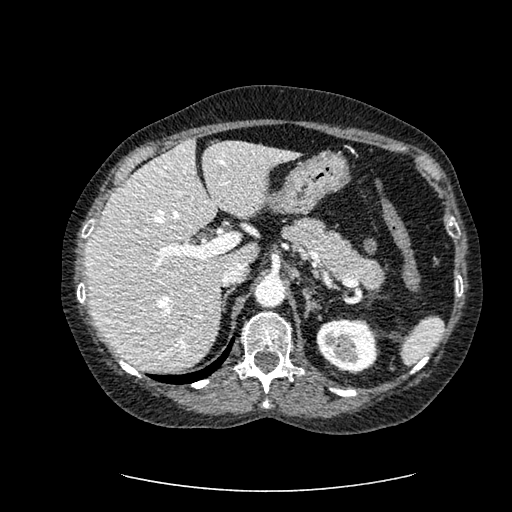
CT image. liver:
  - 84 138 298 370
kidney:
  - 317 320 376 371